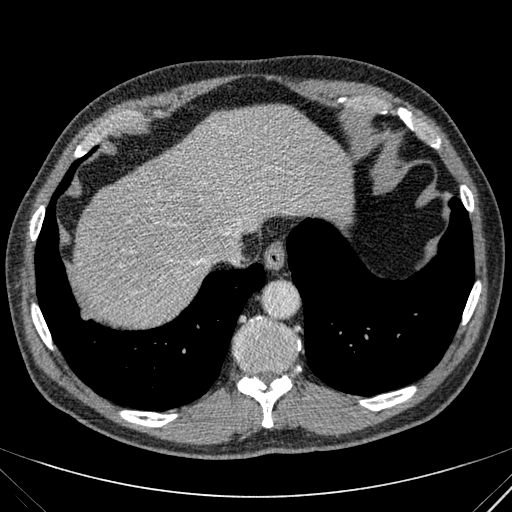 CT image

Annotated regions:
* liver: (72,106,350,325)